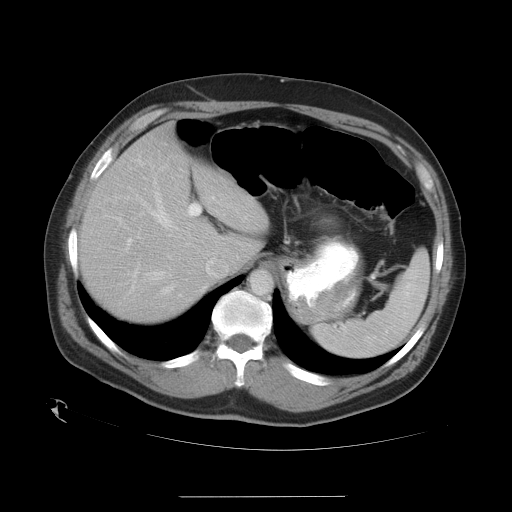

Image size 512x512. CT scan slice. Liver.

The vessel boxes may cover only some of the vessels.
<segmentation>
  <hepatic_vessel>(180, 169, 183, 171), (146, 271, 164, 279), (188, 207, 195, 214), (136, 191, 172, 227), (175, 228, 177, 229), (186, 243, 189, 246), (132, 268, 138, 282), (159, 168, 162, 170), (138, 237, 140, 238), (126, 244, 130, 251), (144, 178, 146, 179), (178, 175, 181, 177)</hepatic_vessel>
</segmentation>